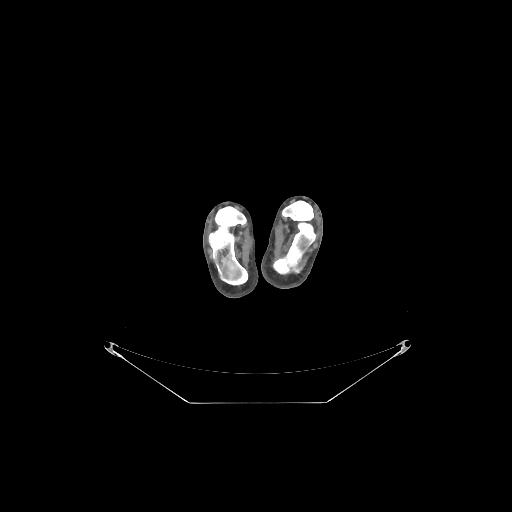

CT | 512x512 px
{
  "bone": [
    "<bbox>273, 201, 315, 274</bbox>",
    "<bbox>209, 206, 247, 284</bbox>"
  ]
}